Abdomen | 512x512 px | CT slice | Slice 38/89

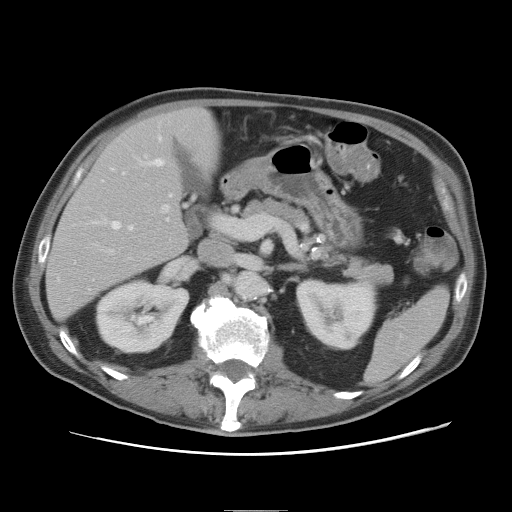

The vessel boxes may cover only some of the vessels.
Hepatic vessel = (110, 250, 113, 253), (167, 219, 168, 220), (150, 159, 163, 165), (170, 195, 171, 196), (138, 159, 141, 163), (58, 278, 60, 280), (110, 221, 120, 228), (93, 218, 108, 222), (123, 172, 125, 173), (163, 205, 169, 211), (130, 226, 132, 229), (159, 137, 161, 139).